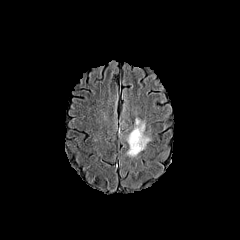
FLAIR magnetic resonance.
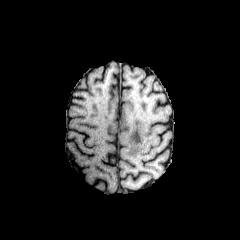
T1-weighted MRI of the same slice.
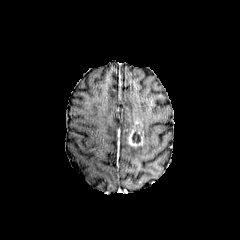
Same slice, post-contrast T1-weighted MR image.
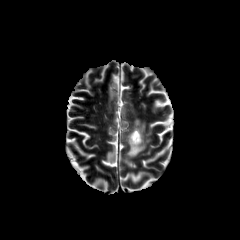
T2-weighted MR image.
Non-enhancing tumor core: bounding box (x1=130, y1=145, x2=141, y2=155), (x1=132, y1=123, x2=141, y2=143).
Edema: bounding box (x1=140, y1=122, x2=150, y2=141).
Enhancing tumor: bounding box (x1=127, y1=129, x2=147, y2=147).